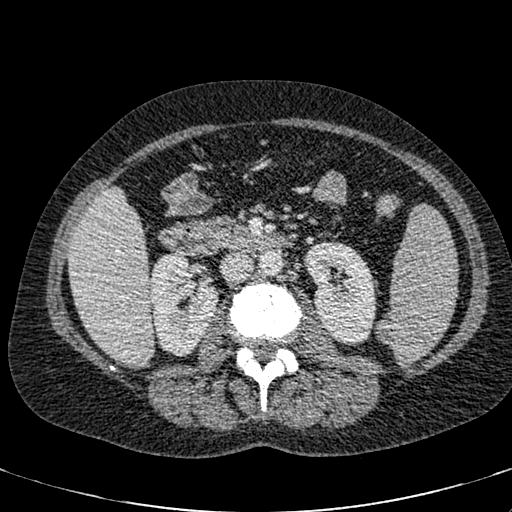 CT scan slice | Abdomen

Liver = [68,189,152,363].
Kidney = [305,243,375,343], [150,252,217,355].